Image width 240 mm. Slice 90 of 155.
FLAIR MRI.
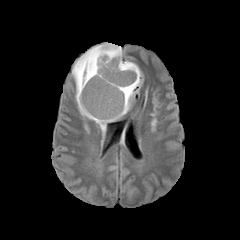
T1-weighted MRI.
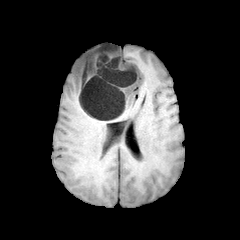
Post-contrast T1-weighted MR.
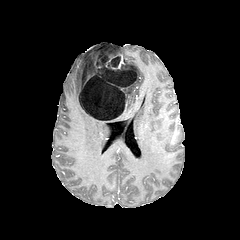
T2-weighted magnetic resonance.
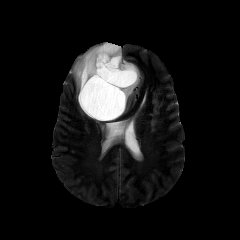
2 edema regions appear at x1=122, y1=54, x2=143, y2=113; x1=72, y1=44, x2=111, y2=134. The non-enhancing tumor core lies within x1=78, y1=44, x2=137, y2=121.